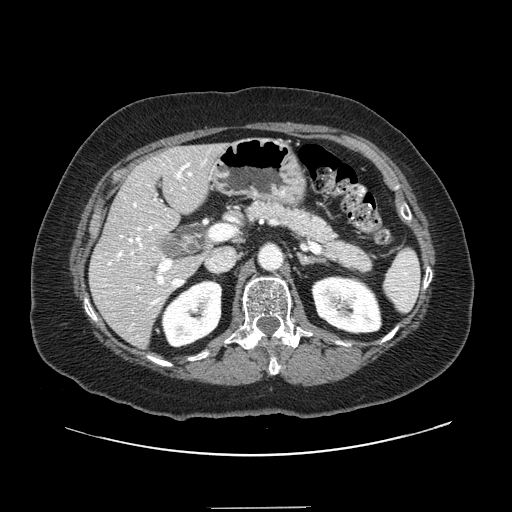

CT; 512x512 px
Pancreas — bbox=[243, 199, 372, 275].